FLAIR MRI.
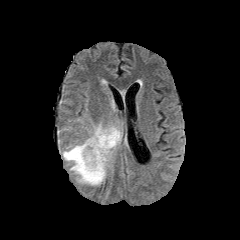
T1-weighted MR image.
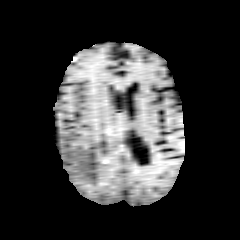
Post-contrast T1-weighted MR image.
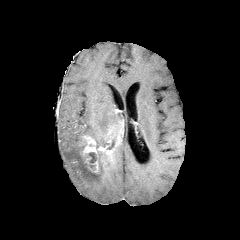
T2-weighted magnetic resonance.
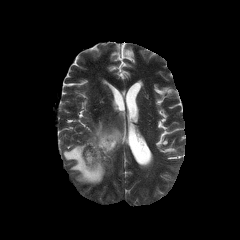
3 non-enhancing tumor core regions are located at left=105, top=132, right=117, bottom=149; left=85, top=151, right=104, bottom=166; left=96, top=137, right=107, bottom=147. 2 edema regions are located at left=63, top=141, right=109, bottom=186; left=88, top=123, right=123, bottom=142. 2 enhancing tumor regions are bounded by left=83, top=138, right=114, bottom=155; left=114, top=133, right=121, bottom=146.